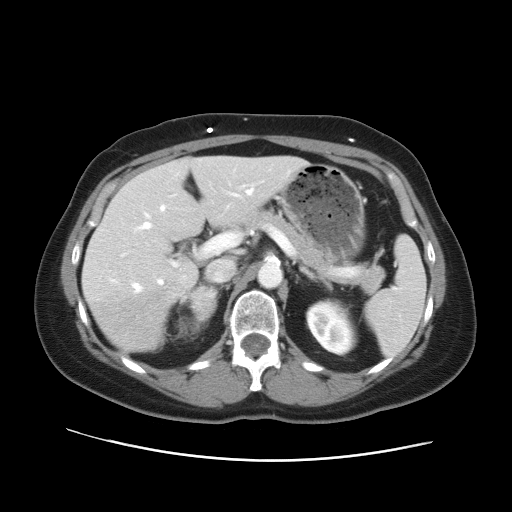
CT slice, Abdomen
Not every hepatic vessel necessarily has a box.
{"hepatic_vessel": ["bbox=[159, 204, 165, 211]", "bbox=[122, 253, 125, 255]", "bbox=[135, 220, 151, 230]", "bbox=[202, 232, 239, 254]", "bbox=[171, 262, 178, 266]"]}